FLAIR MR.
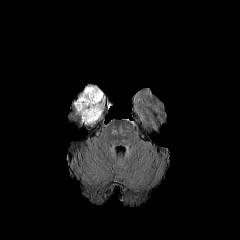
T1-weighted MR.
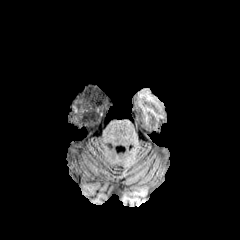
Post-contrast T1-weighted magnetic resonance.
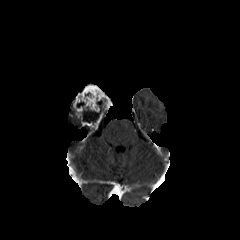
T2-weighted magnetic resonance.
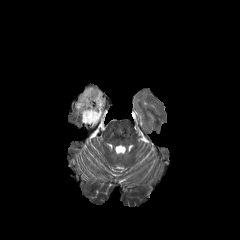
non-enhancing tumor core: 76:99:106:123, 68:97:80:125 | enhancing tumor: 73:83:112:130